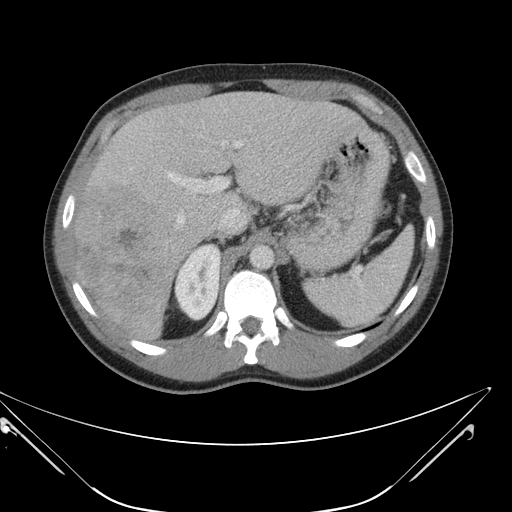
CT

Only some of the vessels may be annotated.
liver tumor: bbox=[76, 185, 186, 339] | hepatic vessel: bbox=[175, 216, 184, 228]; bbox=[130, 168, 132, 169]; bbox=[234, 140, 242, 146]; bbox=[221, 140, 226, 147]; bbox=[249, 127, 250, 130]; bbox=[168, 173, 228, 192]; bbox=[218, 208, 243, 229]; bbox=[197, 133, 201, 137]